Field of view 240 mm wide, 1.00 mm slice spacing, Head
FLAIR MR.
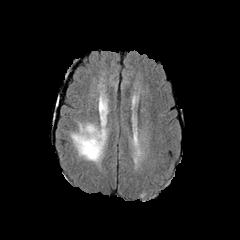
T1-weighted MR image.
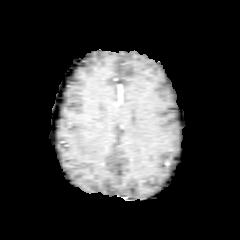
Post-contrast T1-weighted magnetic resonance.
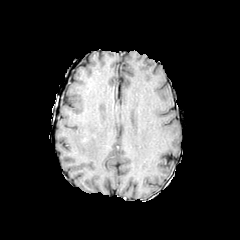
T2-weighted MR image.
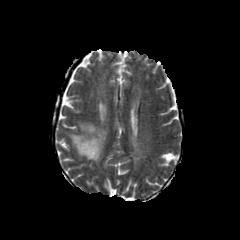
* edema: 71 124 106 161